Slice 104 of 155.
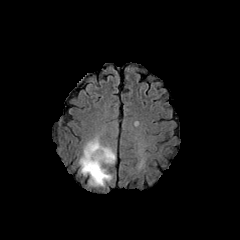
FLAIR magnetic resonance.
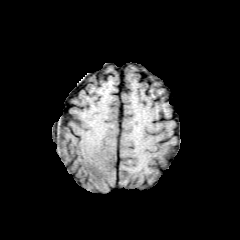
T1-weighted MR image.
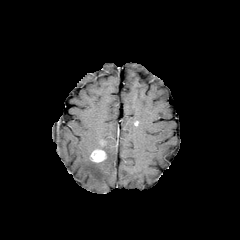
Post-contrast T1-weighted MR.
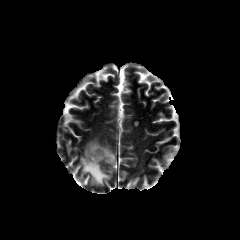
T2-weighted MR of the same slice.
- enhancing tumor: bbox(90, 149, 106, 162)
- edema: bbox(78, 137, 115, 187)